Head, Slice 51/155
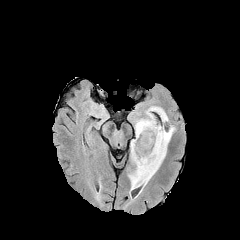
FLAIR MR image.
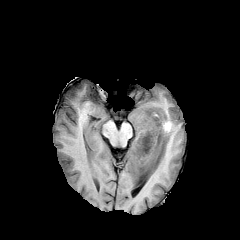
T1-weighted MR.
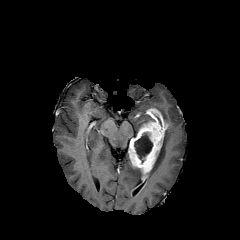
Same slice, post-contrast T1-weighted magnetic resonance.
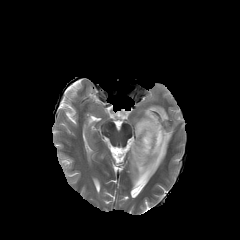
T2-weighted magnetic resonance of the same slice.
Enhancing tumor — 128:108:166:174.
Non-enhancing tumor core — 138:114:155:131, 134:132:153:163.
Edema — 129:113:145:135, 147:106:168:122, 128:125:175:190.